Slice index 13 | MR
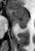

The anterior hippocampus is at (x1=8, y1=8, x2=28, y2=20). The posterior hippocampus is located at (x1=14, y1=21, x2=28, y2=28).